Slice 220 of 455. Computed tomography. 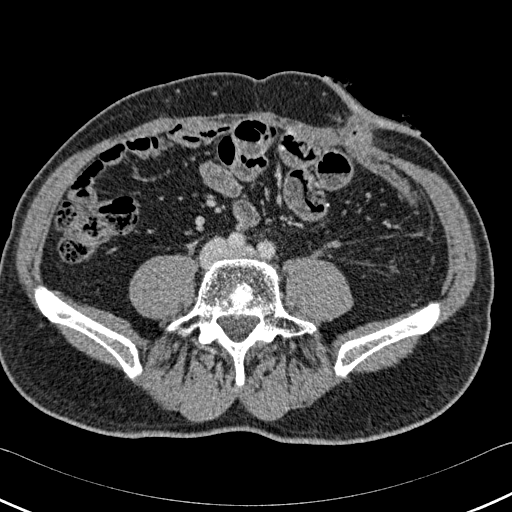

{
  "bone": [
    "bbox=[35, 287, 141, 377]",
    "bbox=[335, 304, 438, 375]",
    "bbox=[165, 259, 318, 386]"
  ]
}